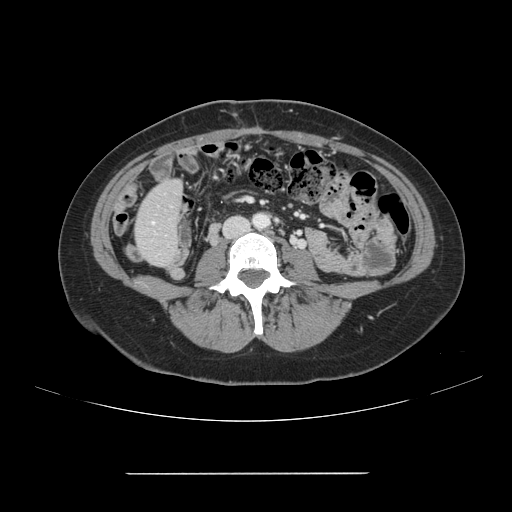 CT slice
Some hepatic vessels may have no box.
The hepatic vessel is located at bbox(152, 222, 154, 223).